CT | 512x512 px 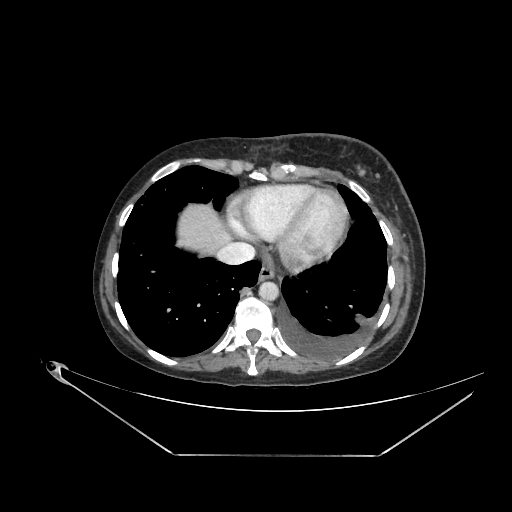
- liver: (176, 204, 233, 257)